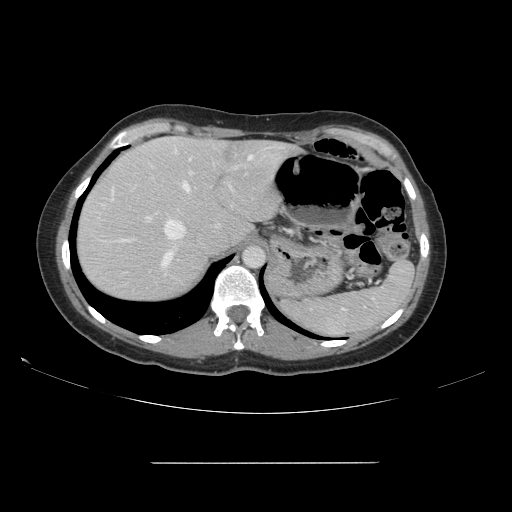

CT | 512x512 | Abdomen
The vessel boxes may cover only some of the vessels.
Segmented structures:
- hepatic vessel: bbox(100, 204, 103, 205); bbox(116, 239, 130, 241); bbox(229, 186, 232, 190); bbox(147, 216, 151, 220); bbox(111, 186, 114, 200); bbox(162, 245, 177, 274); bbox(189, 171, 192, 173); bbox(249, 155, 253, 159); bbox(183, 181, 189, 191); bbox(175, 148, 176, 152); bbox(234, 166, 238, 168); bbox(189, 158, 191, 159); bbox(164, 218, 184, 239)
- liver tumor: bbox(223, 147, 234, 162)